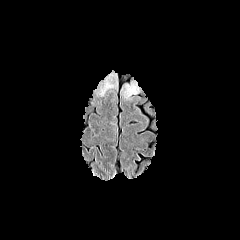
FLAIR MR image.
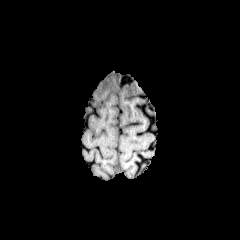
T1-weighted MR image.
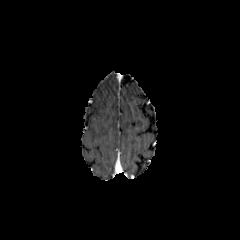
Post-contrast T1-weighted magnetic resonance of the same slice.
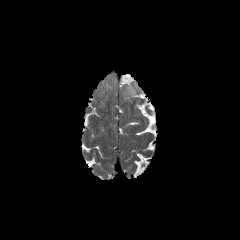
T2-weighted MR image.
Brain
The edema is located at <bbox>102, 81, 113, 92</bbox>.